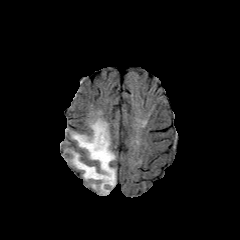
FLAIR MR image.
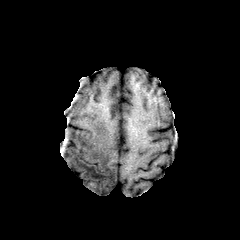
Same slice, T1-weighted MRI.
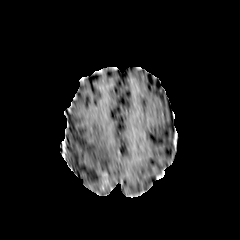
Post-contrast T1-weighted MRI of the same slice.
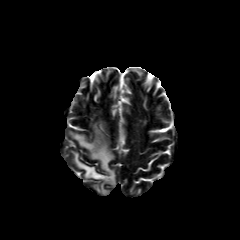
T2-weighted MR image.
Head
enhancing tumor: x1=102, y1=172, x2=108, y2=189 | edema: x1=70, y1=119, x2=116, y2=195 | non-enhancing tumor core: x1=92, y1=170, x2=102, y2=182